Liver; CT scan slice 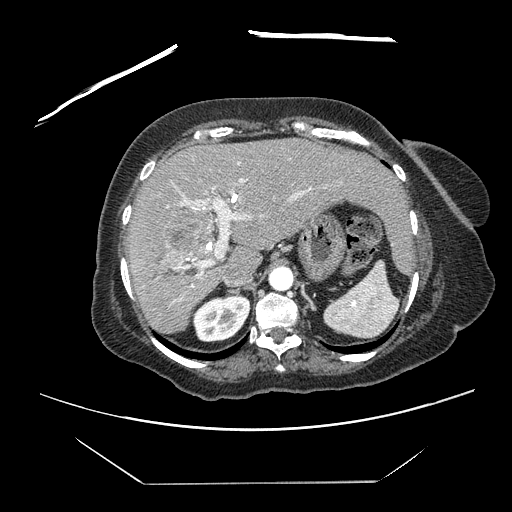

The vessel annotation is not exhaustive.
{
  "liver_tumor": [
    "bbox(167, 211, 214, 259)"
  ],
  "hepatic_vessel": [
    "bbox(212, 186, 215, 190)",
    "bbox(177, 262, 189, 268)",
    "bbox(179, 194, 250, 257)",
    "bbox(166, 205, 168, 207)",
    "bbox(187, 258, 189, 259)",
    "bbox(288, 188, 310, 200)",
    "bbox(197, 260, 213, 268)",
    "bbox(240, 179, 243, 181)",
    "bbox(198, 271, 202, 276)"
  ]
}